Field of view 240x240 mm, Slice 104 of 155
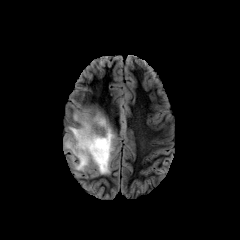
FLAIR MR.
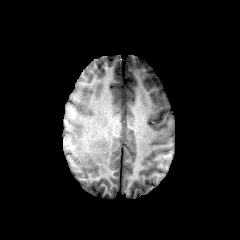
T1-weighted magnetic resonance of the same slice.
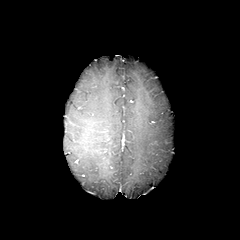
Same slice, post-contrast T1-weighted magnetic resonance.
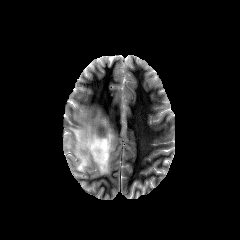
T2-weighted MRI of the same slice.
edema:
  - rect(66, 117, 115, 175)